Slice 122/155 | 240x240 | Brain
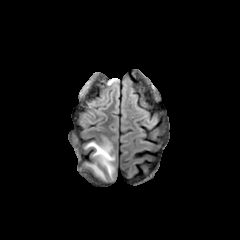
FLAIR MRI.
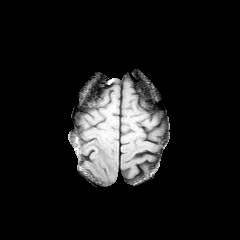
T1-weighted MR image.
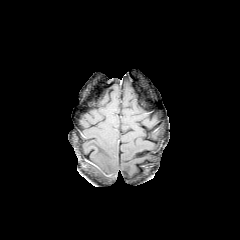
Same slice, post-contrast T1-weighted MR image.
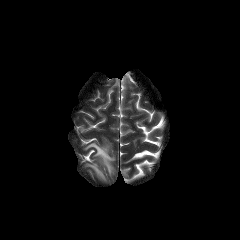
Same slice, T2-weighted magnetic resonance.
edema:
  - <box>85,141,115,177</box>
  - <box>87,163,105,179</box>